Medial temporal lobe. MR.

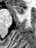

anterior_hippocampus:
  - (x1=13, y1=5, x2=24, y2=14)